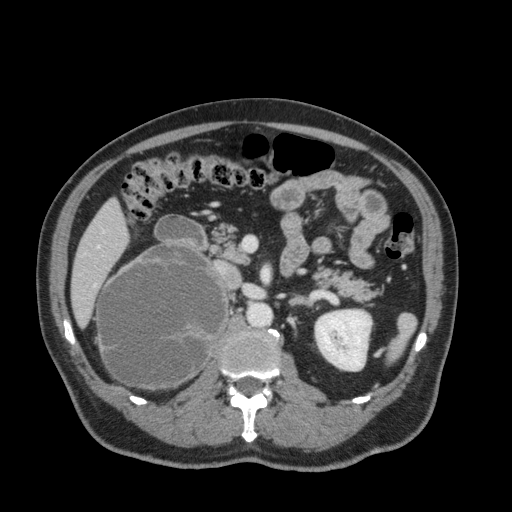

CT scan slice. Abdomen.
The liver lies within x1=72 y1=199 x2=127 y2=325. The kidney lies within x1=315 y1=310 x2=371 y2=370.